Brain; Slice index 86
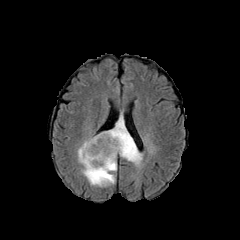
FLAIR MR.
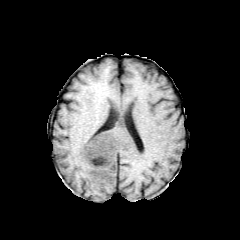
T1-weighted MR image of the same slice.
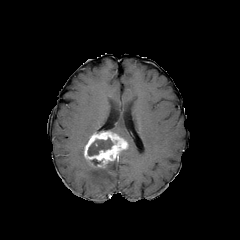
Post-contrast T1-weighted MRI.
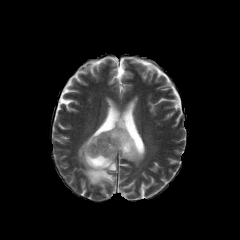
T2-weighted MR image.
Findings:
- edema: bbox(77, 138, 117, 187); bbox(110, 110, 144, 166)
- enhancing tumor: bbox(83, 130, 129, 168)
- non-enhancing tumor core: bbox(88, 138, 112, 155)